Abdomen, CT image

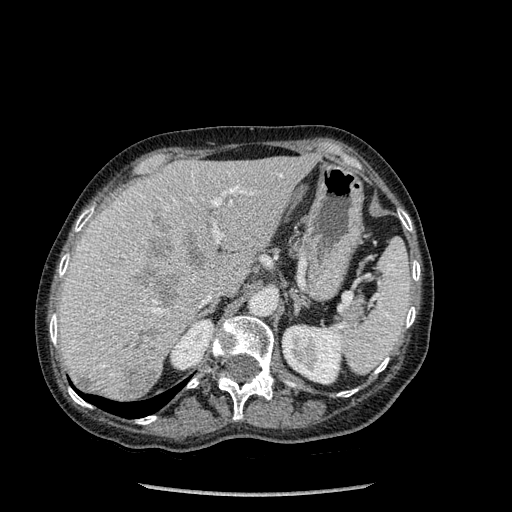
6 hepatic lesion regions appear at region(149, 220, 176, 256); region(121, 365, 157, 398); region(132, 261, 178, 305); region(141, 329, 158, 336); region(181, 231, 206, 268); region(78, 374, 91, 388). 2 kidney regions are located at region(282, 326, 347, 383); region(171, 320, 212, 369). The lung appears at region(80, 383, 183, 418). 12 bone regions are bounded by region(58, 253, 70, 277); region(187, 376, 199, 388); region(337, 389, 357, 396); region(75, 207, 93, 231); region(50, 314, 58, 345); region(412, 260, 420, 280); region(397, 209, 412, 231); region(374, 357, 389, 373); region(405, 306, 415, 327); region(136, 416, 156, 424); region(212, 316, 273, 420); region(68, 387, 91, 408). The liver lies within region(60, 154, 320, 401).